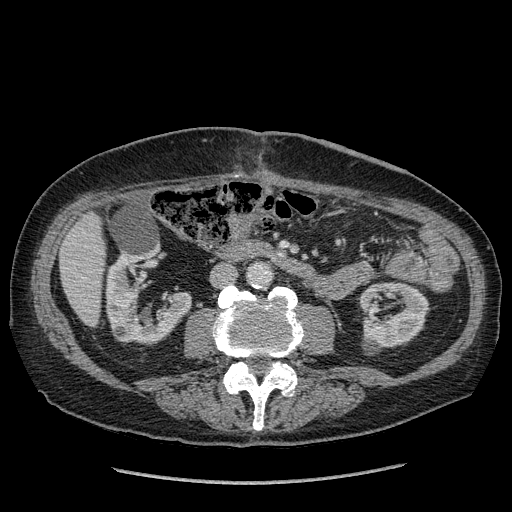
Computed tomography.

liver: bbox=[59, 211, 105, 327] | kidney: bbox=[106, 254, 190, 342]; bbox=[360, 282, 428, 346]